Abdomen; CT scan slice 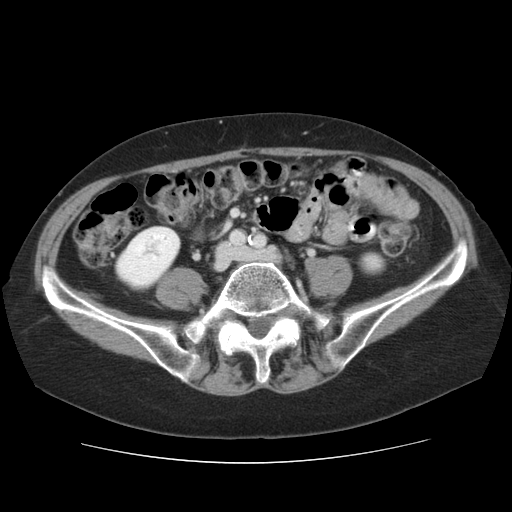
bone:
  - 183:250:332:382
  - 325:238:468:370
  - 41:265:202:383
kidney:
  - 117:227:179:285
  - 364:255:382:271